Field of view 240 mm wide, 1.00 mm slice spacing; Head
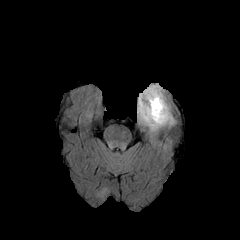
FLAIR MR image.
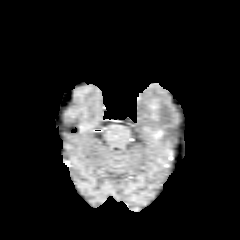
T1-weighted MR image.
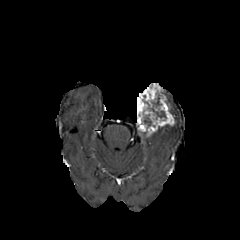
Post-contrast T1-weighted magnetic resonance.
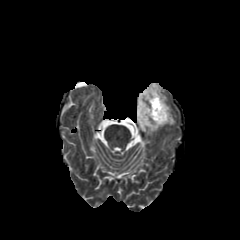
T2-weighted MRI.
Enhancing tumor: (left=137, top=85, right=175, bottom=131).
Non-enhancing tumor core: (left=142, top=93, right=165, bottom=119), (left=144, top=115, right=152, bottom=125).